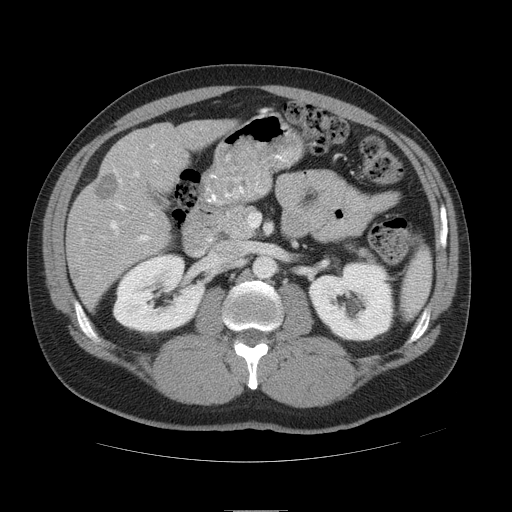

CT image
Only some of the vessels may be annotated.
<segmentation>
  <hepatic_vessel>box=[118, 204, 123, 208]; box=[139, 235, 148, 240]; box=[150, 213, 152, 214]; box=[111, 221, 117, 233]; box=[135, 172, 138, 176]; box=[150, 144, 153, 147]</hepatic_vessel>
  <liver_tumor>box=[93, 174, 118, 200]</liver_tumor>
</segmentation>